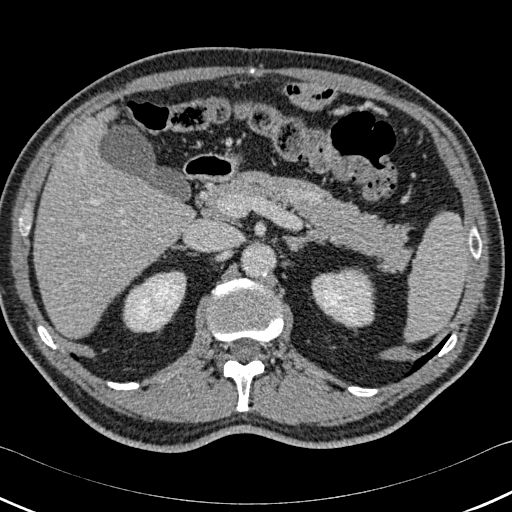
512x512; Liver; CT scan slice
8 bone regions are located at rect(224, 360, 263, 411); rect(108, 382, 138, 389); rect(19, 218, 29, 232); rect(348, 387, 376, 395); rect(208, 278, 283, 341); rect(438, 335, 456, 356); rect(470, 229, 481, 257); rect(38, 326, 55, 348). 2 kidney regions appear at rect(124, 272, 185, 331); rect(313, 271, 372, 325). The lung is located at rect(394, 334, 450, 382). The liver is located at rect(34, 113, 194, 337).